Image width 320 mm; Computed tomography; Slice 394/519

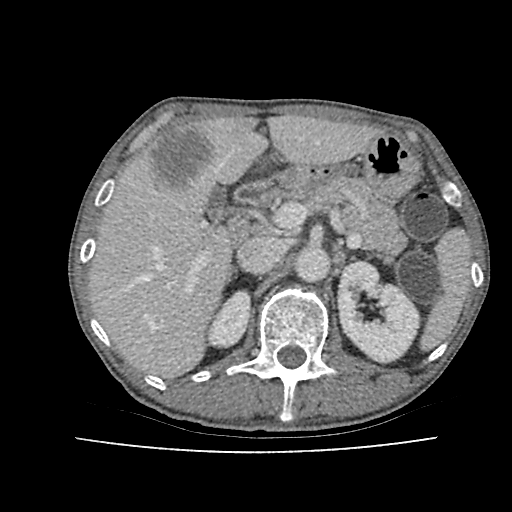
kidney:
  - rect(210, 292, 249, 344)
  - rect(338, 262, 417, 361)
liver:
  - rect(91, 117, 377, 375)
focal_liver_lesion:
  - rect(148, 128, 213, 191)